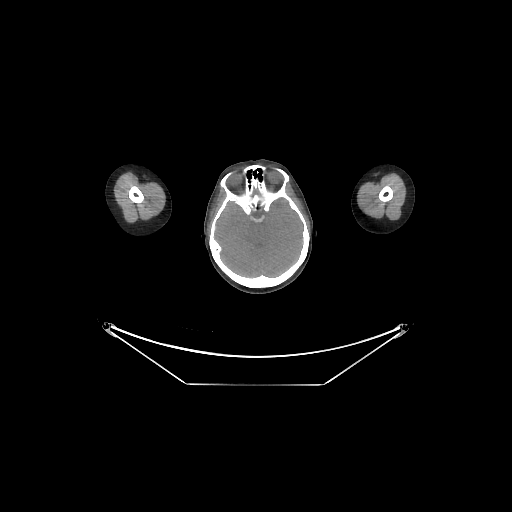

CT image

brain:
  - <box>215,197,303,276</box>